FLAIR magnetic resonance.
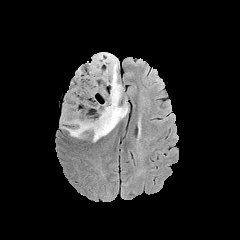
T1-weighted MR image.
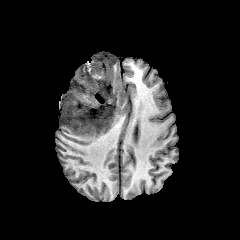
Post-contrast T1-weighted MR image.
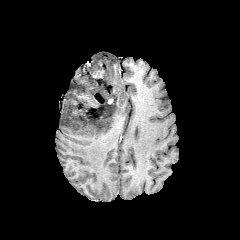
T2-weighted MR.
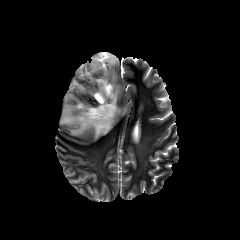
Head; Image size 240x240
Non-enhancing tumor core at <box>83,94,115,125</box>, <box>91,54,109,78</box>.
Edema at <box>76,52,107,79</box>, <box>61,54,127,141</box>.